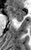

MRI

The anterior hippocampus is located at 7,6,25,18. The posterior hippocampus is at 16,19,22,21.